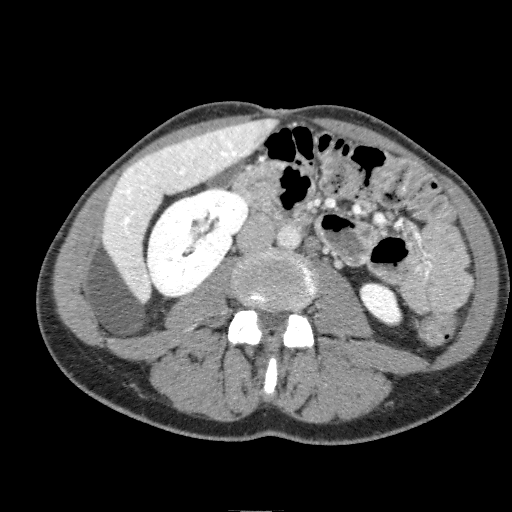

CT scan slice, Image size 512x512
Kidney — [362, 285, 399, 322], [148, 190, 247, 295].
Liver — [102, 119, 277, 302].